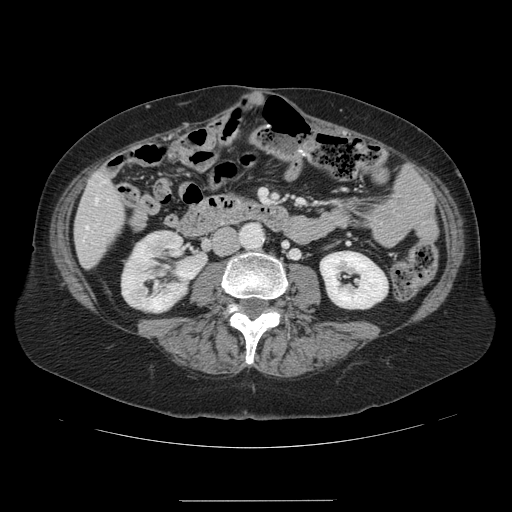
Abdomen | Computed tomography | 512x512

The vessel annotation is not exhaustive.
<segmentation>
  <hepatic_vessel><bbox>86, 226, 87, 228</bbox>, <bbox>95, 198, 96, 201</bbox></hepatic_vessel>
</segmentation>